CT scan slice, Liver
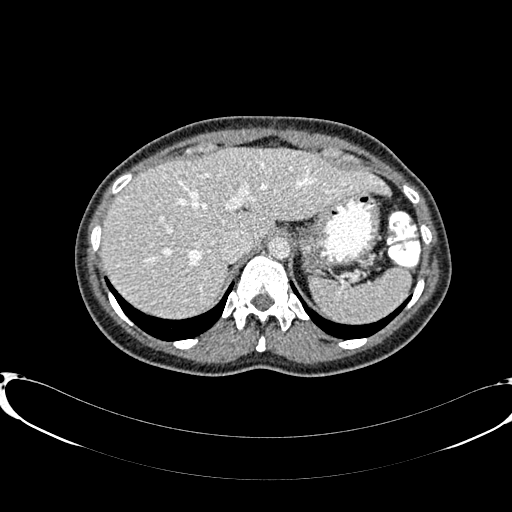

Liver = 102, 148, 390, 316.